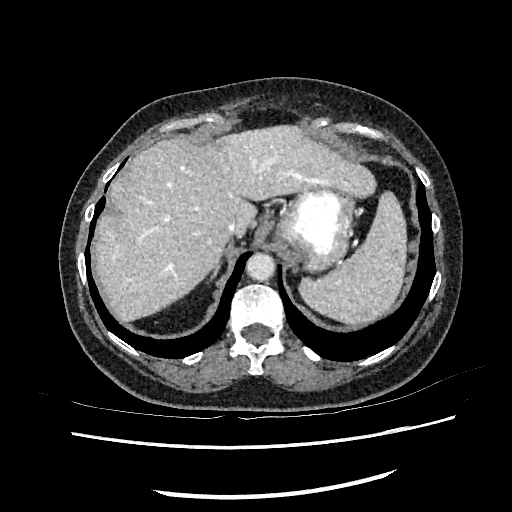
CT scan slice | Liver
liver: box(95, 125, 374, 320)